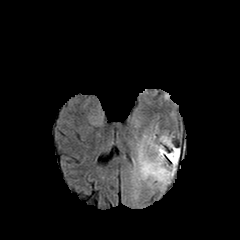
FLAIR magnetic resonance.
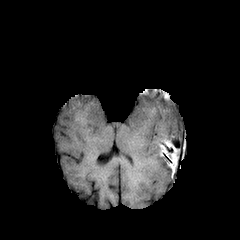
T1-weighted MR image.
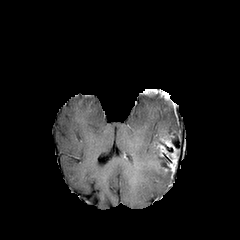
Same slice, post-contrast T1-weighted MRI.
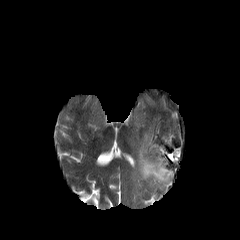
Same slice, T2-weighted MR.
Image size 240x240. Head.
<segmentation>
  <edema>region(132, 129, 175, 190)</edema>
  <enhancing_tumor>region(160, 137, 179, 173)</enhancing_tumor>
</segmentation>